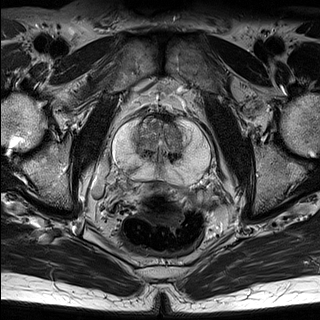
T2-weighted MRI.
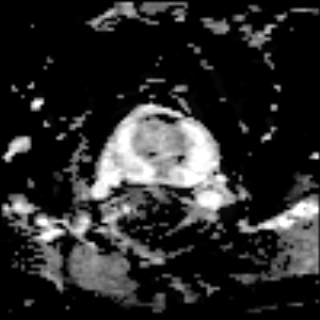
ADC MR image.
Pelvis.
- prostate transition zone: (133,118,182,162)
- prostate peripheral zone: (113,118,209,185)